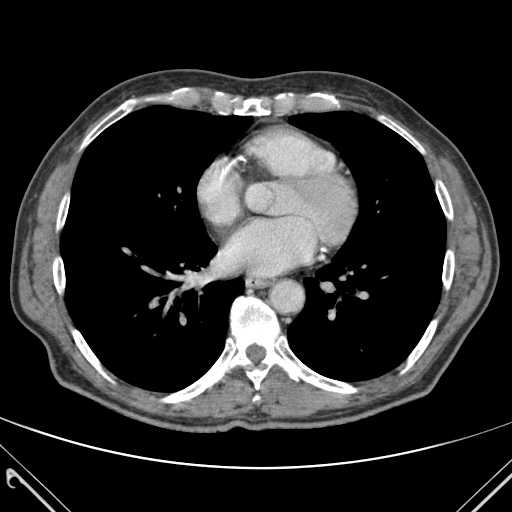 Chest | CT scan slice
Lung — [287, 111, 445, 381], [60, 105, 252, 391].
Bone — [436, 181, 452, 218], [172, 88, 188, 93], [81, 100, 135, 147], [73, 330, 108, 378], [163, 297, 356, 402], [53, 253, 65, 296], [219, 94, 287, 115], [310, 93, 339, 103], [402, 320, 436, 372], [442, 251, 453, 288], [57, 196, 69, 238], [373, 114, 423, 151].